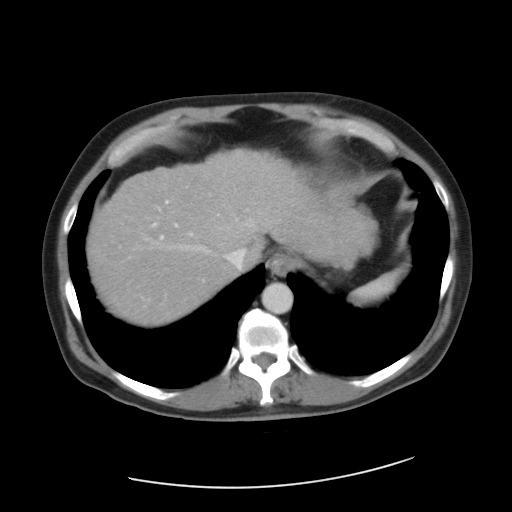 Liver; 512x512 px; CT slice

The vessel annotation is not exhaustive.
10 hepatic vessel regions appear at box(188, 232, 192, 235); box(225, 249, 244, 268); box(152, 223, 156, 226); box(217, 214, 218, 216); box(160, 235, 163, 239); box(216, 226, 220, 229); box(165, 200, 168, 203); box(175, 223, 177, 226); box(168, 244, 209, 252); box(157, 207, 160, 210).